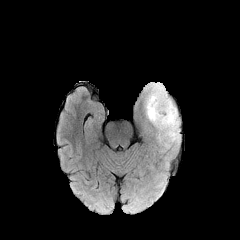
FLAIR magnetic resonance.
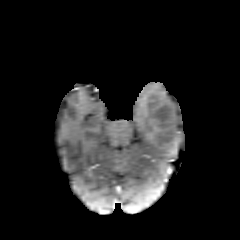
T1-weighted MRI.
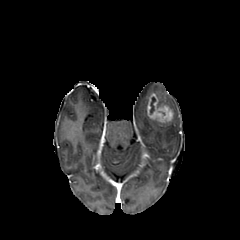
Post-contrast T1-weighted magnetic resonance of the same slice.
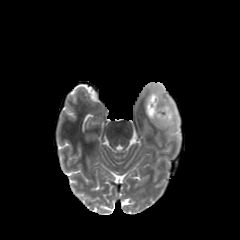
T2-weighted MRI.
Head | 240x240 px
- enhancing tumor: <bbox>147, 93, 173, 122</bbox>
- non-enhancing tumor core: <bbox>150, 97, 155, 112</bbox>
- edema: <bbox>144, 83, 180, 146</bbox>